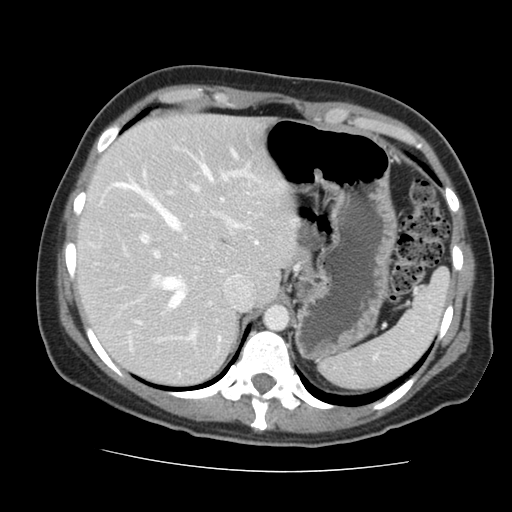
CT slice | Liver
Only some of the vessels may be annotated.
<segmentation>
  <hepatic_vessel>x1=154 y1=252 x2=158 y2=256, x1=221 y1=171 x2=248 y2=180, x1=232 y1=152 x2=235 y2=156, x1=217 y1=338 x2=219 y2=343, x1=136 y1=322 x2=140 y2=324, x1=141 y1=235 x2=147 y2=242, x1=190 y1=186 x2=198 y2=191, x1=213 y1=213 x2=217 y2=216, x1=187 y1=332 x2=194 y2=340, x1=153 y1=275 x2=184 y2=308, x1=201 y1=165 x2=211 y2=180, x1=255 y1=241 x2=256 y2=243, x1=226 y1=218 x2=240 y2=227</hepatic_vessel>
</segmentation>